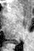 MR

Posterior hippocampus at x1=12 y1=41 x2=17 y2=44.